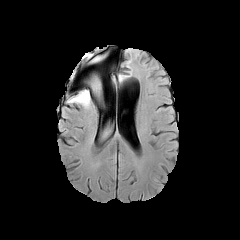
FLAIR magnetic resonance.
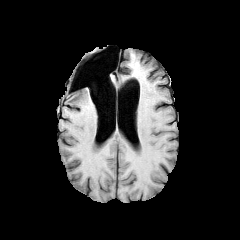
Same slice, T1-weighted MR image.
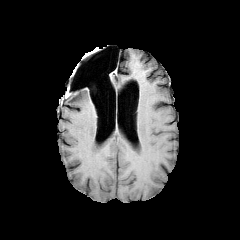
Post-contrast T1-weighted magnetic resonance of the same slice.
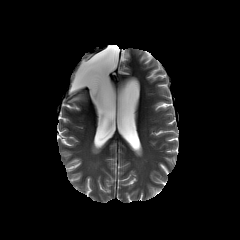
T2-weighted MRI of the same slice.
Annotated regions:
* edema: [88, 74, 100, 100], [87, 56, 101, 62], [68, 91, 90, 107]